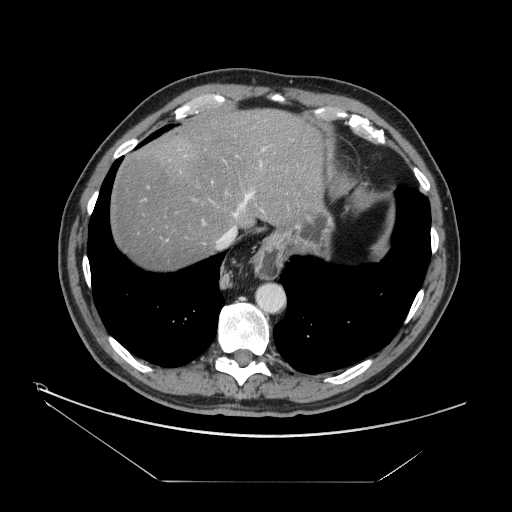
CT scan slice

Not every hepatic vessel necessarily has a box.
Findings:
* hepatic vessel: x1=233, y1=213, x2=237, y2=216; x1=263, y1=148, x2=265, y2=149; x1=241, y1=192, x2=251, y2=208